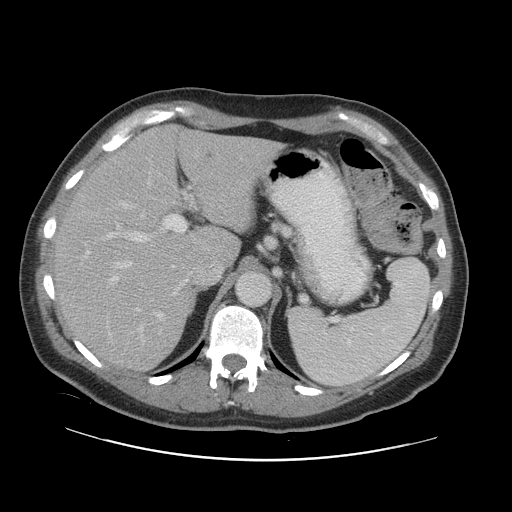 Abdomen, CT image

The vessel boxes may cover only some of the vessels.
6 hepatic vessel regions appear at rect(116, 215, 117, 217); rect(128, 231, 148, 241); rect(107, 232, 118, 238); rect(136, 308, 139, 310); rect(116, 222, 119, 227); rect(141, 214, 144, 217).